Slice 81/155
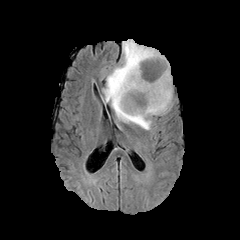
FLAIR MR image.
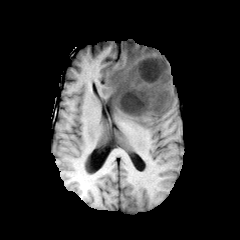
Same slice, T1-weighted MR image.
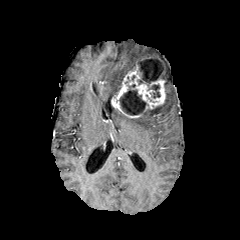
Same slice, post-contrast T1-weighted MRI.
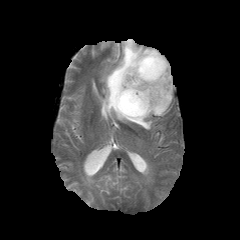
T2-weighted MR image of the same slice.
3 non-enhancing tumor core regions are bounded by [149,85,159,98], [119,90,146,114], [139,59,163,84]. The enhancing tumor appears at [111,56,166,118]. The edema is located at [102,39,173,130].